FLAIR magnetic resonance.
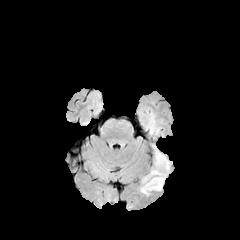
T1-weighted MRI.
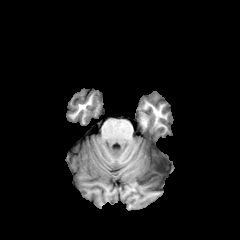
Post-contrast T1-weighted MRI.
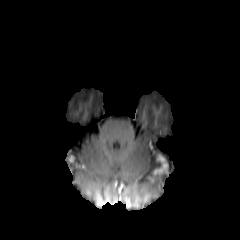
T2-weighted MRI.
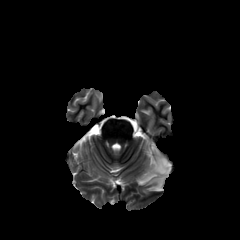
Enhancing tumor = region(154, 155, 167, 174).
Edema = region(140, 143, 168, 193).
Non-enhancing tumor core = region(154, 154, 162, 170).